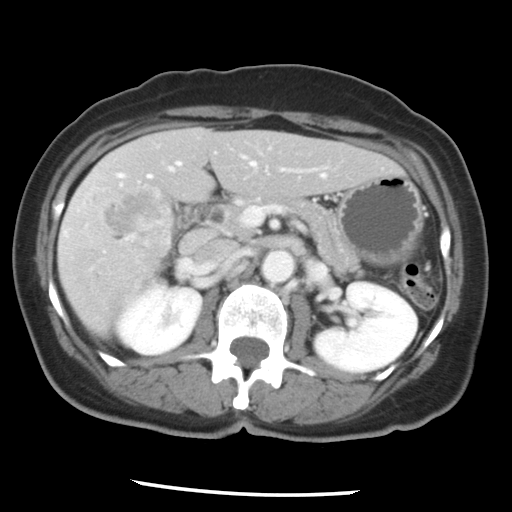
Liver, 512x512, CT image
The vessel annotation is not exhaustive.
Findings:
* hepatic vessel: (left=251, top=161, right=253, bottom=164), (left=117, top=173, right=122, bottom=176), (left=241, top=206, right=266, bottom=225), (left=148, top=175, right=149, bottom=176)
* liver tumor: (left=101, top=185, right=166, bottom=256)